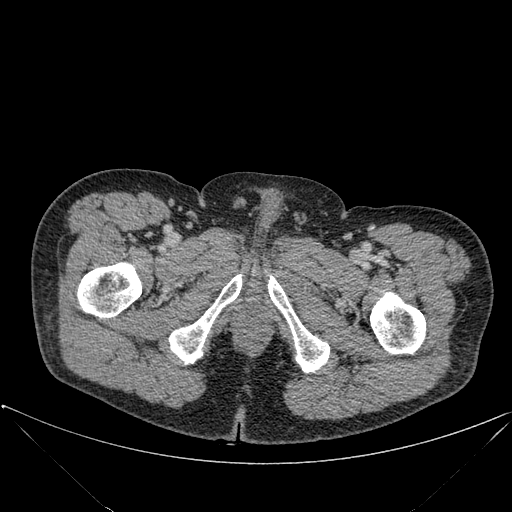 Computed tomography
Bone — (370, 292, 425, 353), (77, 262, 141, 317), (169, 274, 241, 364), (268, 276, 329, 372).